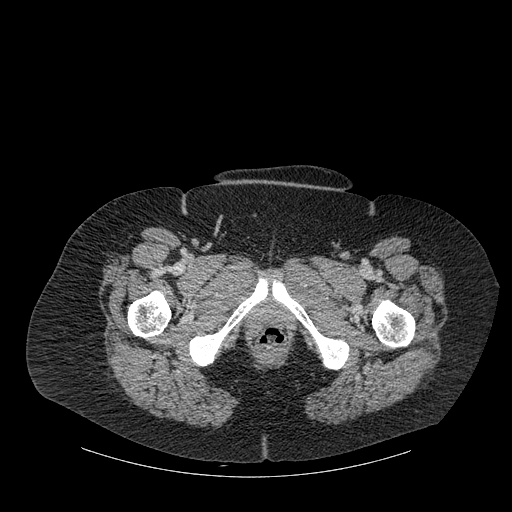

CT image

Bone: bounding box [x1=128, y1=290, x2=170, y2=337], [x1=272, y1=279, x2=348, y2=369], [x1=189, y1=278, x2=267, y2=365], [x1=372, y1=300, x2=414, y2=347].